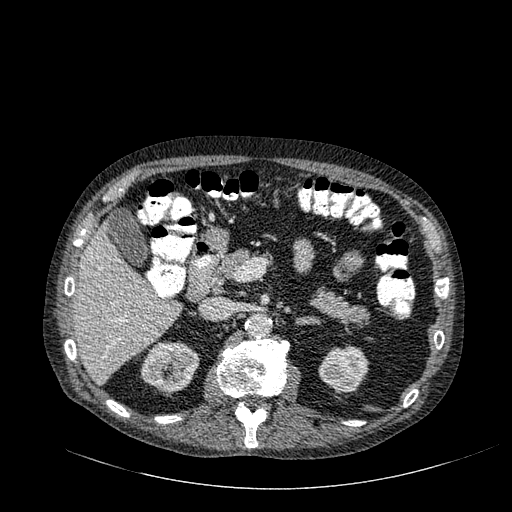

Computed tomography | 512x512
The liver appears at 73 223 180 384. 2 kidney regions are located at 141 342 199 395, 318 345 368 393.